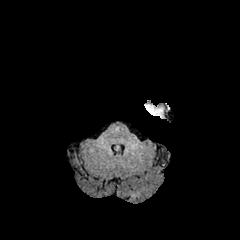
FLAIR MRI.
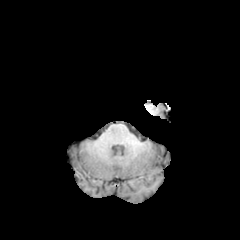
T1-weighted MRI.
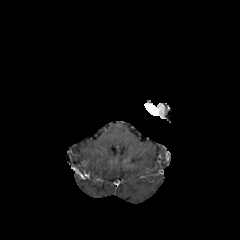
Post-contrast T1-weighted MR image of the same slice.
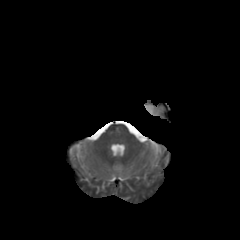
T2-weighted MRI.
enhancing tumor: 144 103 164 118